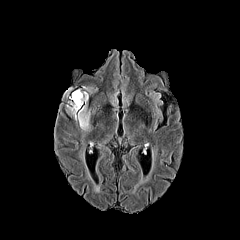
FLAIR magnetic resonance.
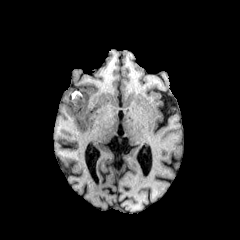
Same slice, T1-weighted MR.
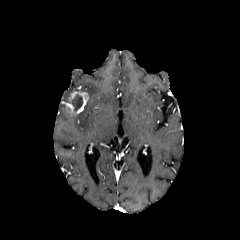
Post-contrast T1-weighted MRI.
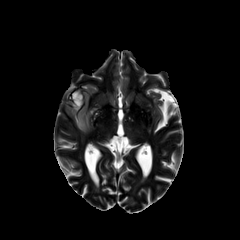
Same slice, T2-weighted MR image.
Head; Image size 240x240
Non-enhancing tumor core — box=[71, 94, 82, 110].
Enhancing tumor — box=[63, 88, 89, 117].
Edema — box=[74, 106, 91, 136]; box=[83, 87, 96, 94]; box=[62, 87, 72, 98].